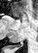
MR image | Medial temporal lobe

Posterior hippocampus — <bbox>9, 43, 22, 48</bbox>.